Image width 34 mm | MR 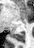 Posterior hippocampus = 12:33:23:40.